CT image | Slice 168 of 212 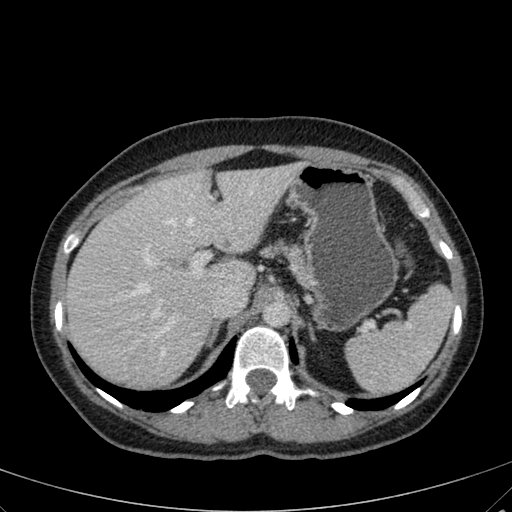

2 hepatic lesion regions appear at box(202, 170, 211, 182); box(223, 240, 230, 247). The liver appears at box(65, 163, 303, 385).